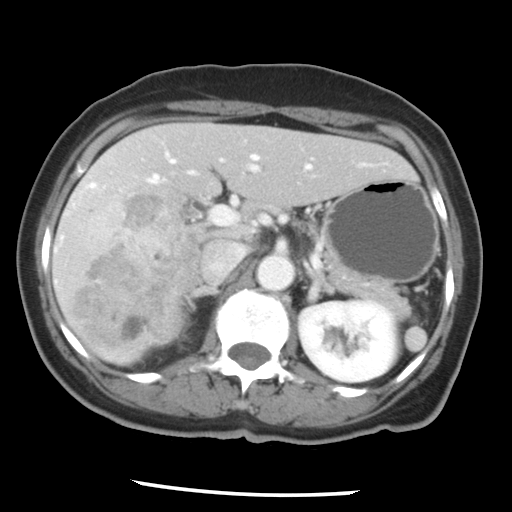 Liver. CT.
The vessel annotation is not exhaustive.
{
  "liver_tumor": [
    "<bbox>72, 190, 195, 349</bbox>"
  ],
  "hepatic_vessel": [
    "<bbox>146, 174, 161, 183</bbox>",
    "<bbox>83, 177, 106, 193</bbox>",
    "<bbox>208, 244, 243, 275</bbox>",
    "<bbox>250, 165, 257, 170</bbox>",
    "<bbox>165, 151, 176, 163</bbox>",
    "<bbox>188, 171, 195, 174</bbox>",
    "<bbox>211, 206, 237, 224</bbox>",
    "<bbox>306, 164, 310, 169</bbox>",
    "<bbox>250, 154, 259, 160</bbox>"
  ]
}